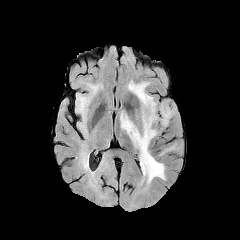
FLAIR MR image.
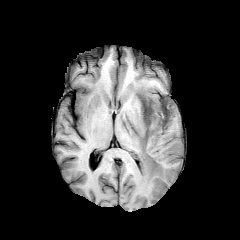
Same slice, T1-weighted magnetic resonance.
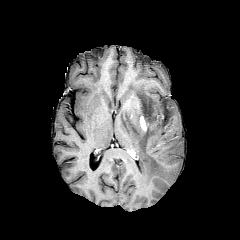
Same slice, post-contrast T1-weighted MR image.
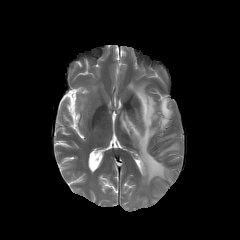
T2-weighted MR of the same slice.
Head.
Annotated regions:
* edema: <bbox>120, 82, 172, 184</bbox>
* non-enhancing tumor core: <bbox>140, 102, 151, 135</bbox>, <bbox>161, 104, 169, 123</bbox>